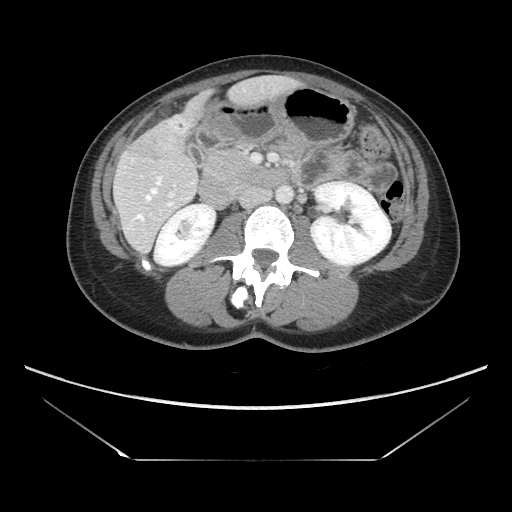 CT; Liver
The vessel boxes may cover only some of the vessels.
liver_tumor:
  - bbox=[163, 114, 190, 142]